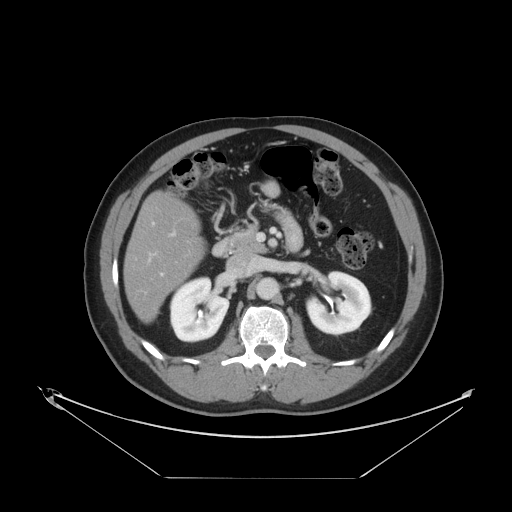 CT scan slice
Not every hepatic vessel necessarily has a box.
Hepatic vessel — bbox=[169, 231, 175, 235]; bbox=[160, 273, 162, 275]; bbox=[152, 222, 154, 224]; bbox=[149, 253, 155, 256]; bbox=[148, 258, 150, 261].